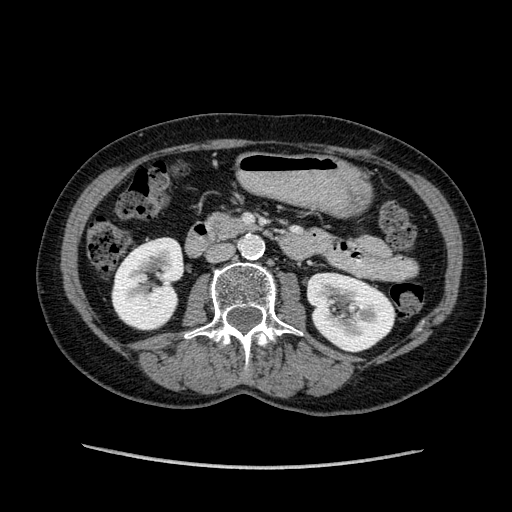

CT image | Abdomen | 512x512

Annotated regions:
* kidney: rect(308, 273, 393, 351); rect(113, 238, 182, 328)